FLAIR MR.
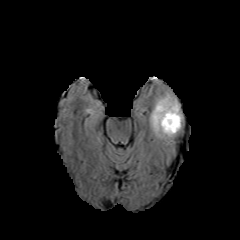
T1-weighted MR image.
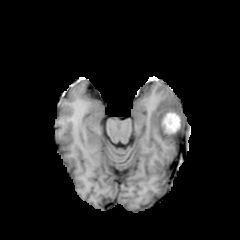
Post-contrast T1-weighted magnetic resonance.
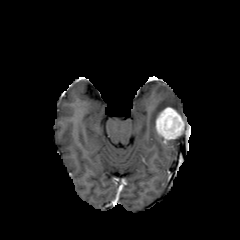
T2-weighted MR image.
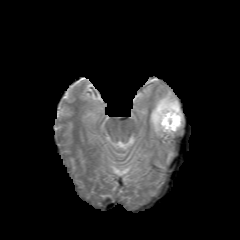
Brain
non-enhancing_tumor_core:
  - region(153, 102, 175, 133)
edema:
  - region(149, 88, 183, 145)
enhancing_tumor:
  - region(162, 113, 180, 131)